FLAIR MRI.
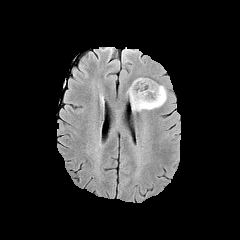
T1-weighted MR image.
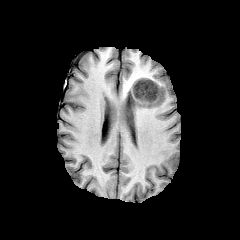
Post-contrast T1-weighted MR.
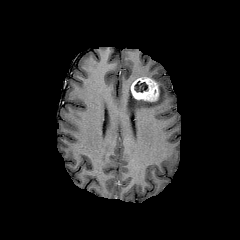
T2-weighted magnetic resonance.
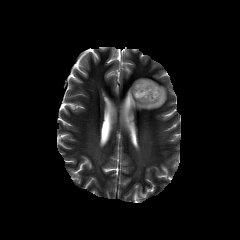
Head | Image size 240x240
The enhancing tumor lies within x1=131 y1=77 x2=158 y2=101. The edema appears at x1=126 y1=83 x2=167 y2=112. 2 non-enhancing tumor core regions are located at x1=134 y1=81 x2=148 y2=92, x1=132 y1=87 x2=160 y2=102.